Slice index 194 | CT slice 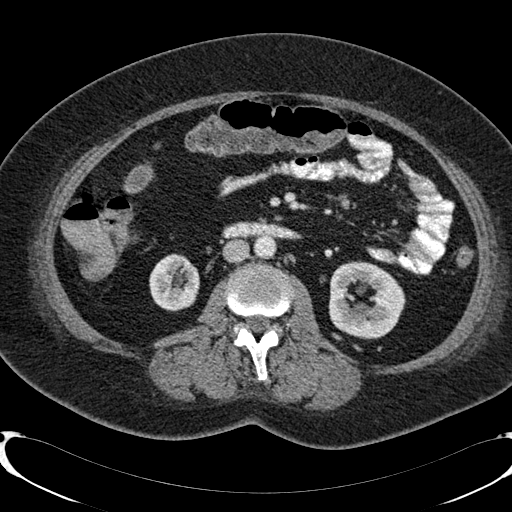
kidney: 329, 262, 403, 337; 151, 255, 199, 309